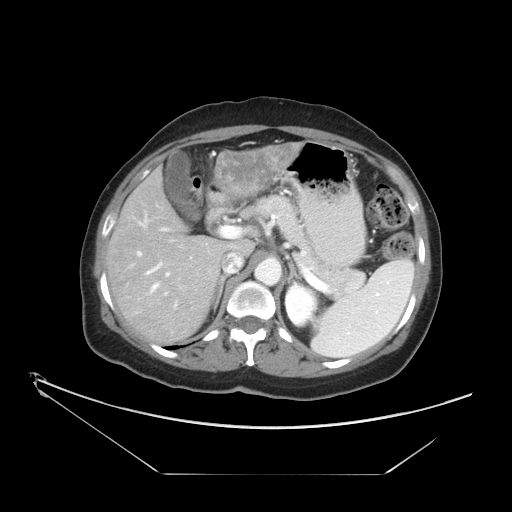 Liver. 512x512. CT. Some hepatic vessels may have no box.
• liver tumor: {"x1": 222, "y1": 151, "x2": 290, "y2": 187}
• hepatic vessel: {"x1": 139, "y1": 217, "x2": 146, "y2": 225}, {"x1": 166, "y1": 273, "x2": 168, "y2": 275}, {"x1": 137, "y1": 252, "x2": 141, "y2": 255}, {"x1": 146, "y1": 263, "x2": 161, "y2": 274}, {"x1": 151, "y1": 283, "x2": 158, "y2": 290}